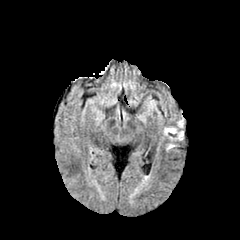
FLAIR MRI.
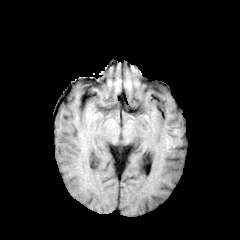
T1-weighted magnetic resonance.
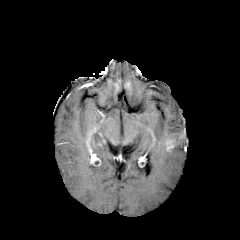
Post-contrast T1-weighted MR.
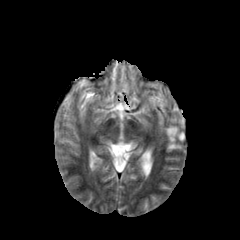
T2-weighted MRI.
Head
{
  "edema": [
    "box=[164, 119, 184, 141]"
  ]
}